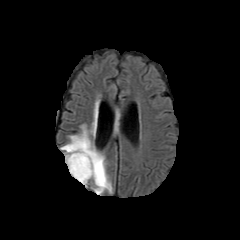
FLAIR MRI.
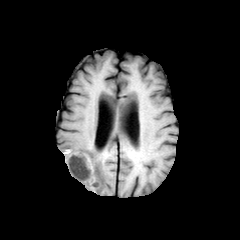
T1-weighted magnetic resonance of the same slice.
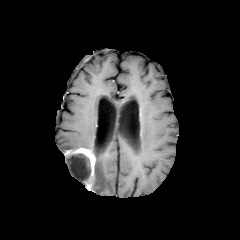
Same slice, post-contrast T1-weighted magnetic resonance.
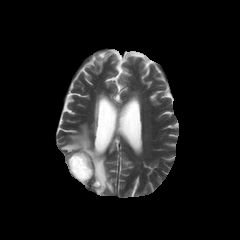
T2-weighted MR image.
240x240
<segmentation>
  <non-enhancing_tumor_core>x1=68, y1=154, x2=94, y2=185</non-enhancing_tumor_core>
  <enhancing_tumor>x1=66, y1=148, x2=95, y2=175</enhancing_tumor>
  <edema>x1=62, y1=130, x2=113, y2=193</edema>
</segmentation>